Slice 452 of 908; CT scan slice

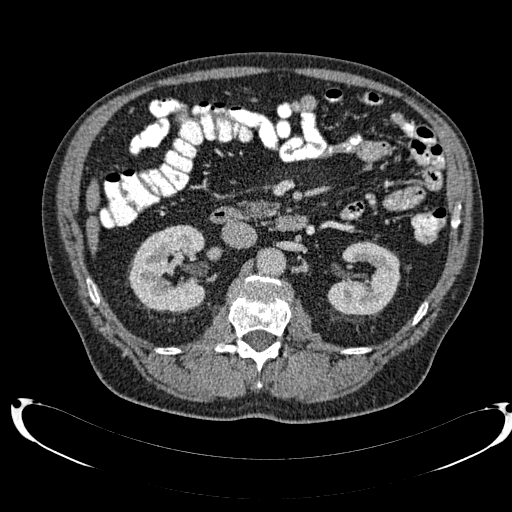 {"liver": ["l=87, t=182, r=98, b=210", "l=87, t=218, r=98, b=250"], "kidney": ["l=207, t=247, r=221, b=260", "l=328, t=242, r=400, b=314", "l=129, t=225, r=206, b=312"]}